Abdomen, Computed tomography

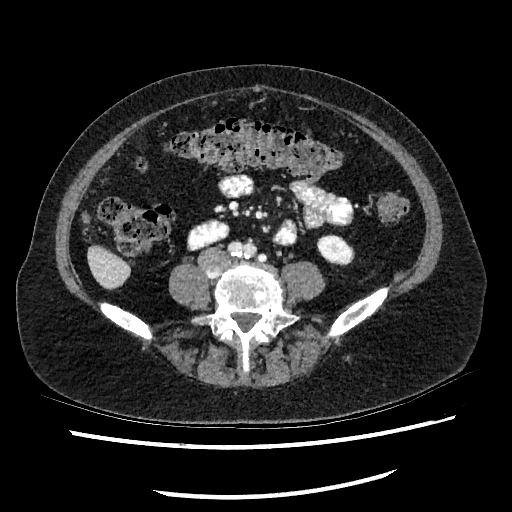
The kidney is bounded by region(318, 236, 351, 262). The liver appears at region(88, 246, 129, 287).